MR. Cardiac. Image size 320x320. Image width 400 mm.
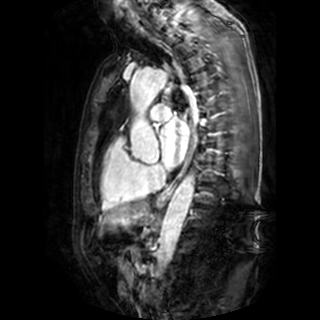

Left atrium at 160:117:189:166.